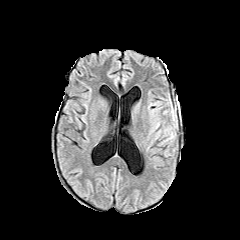
FLAIR magnetic resonance.
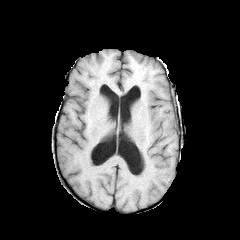
Same slice, T1-weighted MR image.
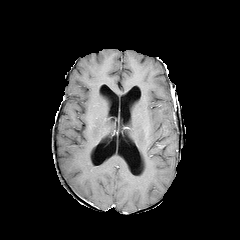
Same slice, post-contrast T1-weighted magnetic resonance.
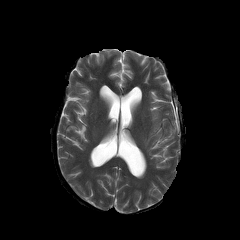
Same slice, T2-weighted MR.
<segmentation>
  <edema>(157,116,177,147)</edema>
</segmentation>